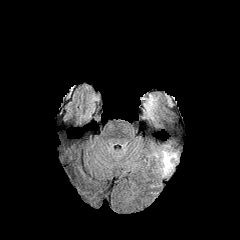
FLAIR MRI.
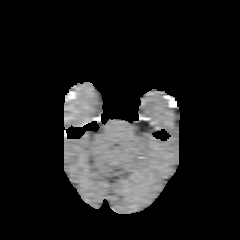
Same slice, T1-weighted MR image.
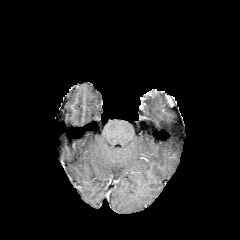
Post-contrast T1-weighted MR.
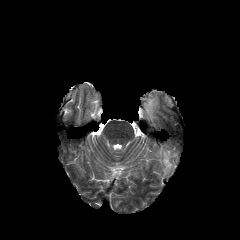
Same slice, T2-weighted MRI.
Edema: bounding box x1=151, y1=141, x2=180, y2=177; x1=143, y1=93, x2=160, y2=122.